Computed tomography. Slice 312/816. 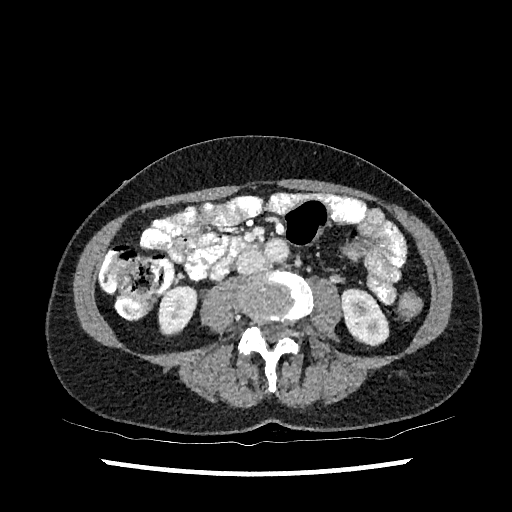 kidney: x1=159, y1=287, x2=195, y2=332; x1=342, y1=290, x2=388, y2=344